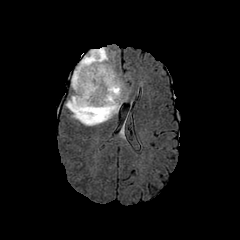
FLAIR MR image.
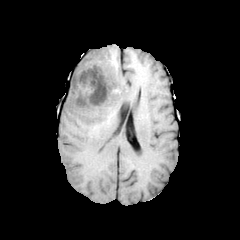
T1-weighted MR image.
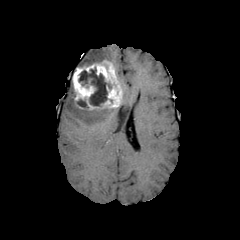
Post-contrast T1-weighted MR of the same slice.
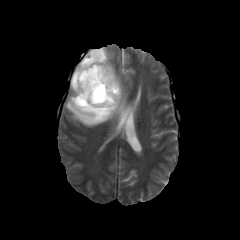
T2-weighted MR.
Brain.
The enhancing tumor is bounded by (x1=72, y1=60, x2=122, y2=109). 3 non-enhancing tumor core regions appear at (x1=80, y1=59, x2=94, y2=66), (x1=79, y1=69, x2=107, y2=106), (x1=76, y1=99, x2=87, y2=106). 2 edema regions appear at (x1=65, y1=82, x2=120, y2=126), (x1=83, y1=47, x2=110, y2=62).